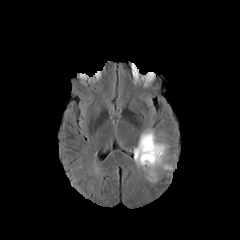
FLAIR MR image.
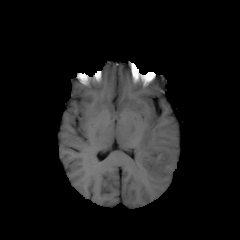
T1-weighted magnetic resonance.
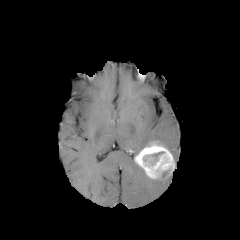
Post-contrast T1-weighted magnetic resonance.
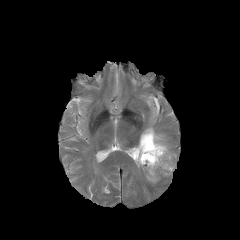
T2-weighted MR image.
<segmentation>
  <edema>(133, 122, 170, 155)</edema>
  <enhancing_tumor>(134, 140, 176, 180)</enhancing_tumor>
</segmentation>